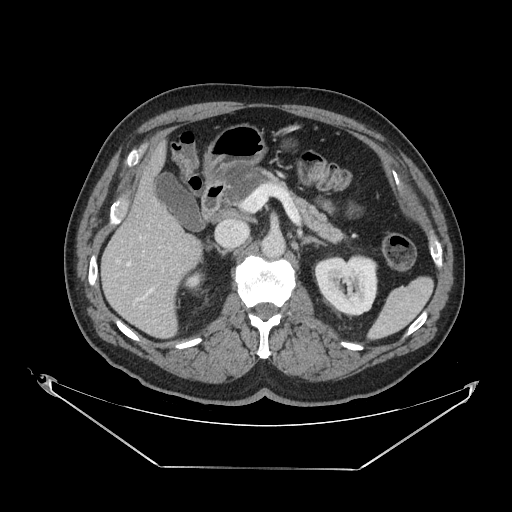 CT image. Abdomen.
pancreas:
  - [x1=222, y1=161, x2=348, y2=243]
pancreatic_tumor:
  - [x1=229, y1=167, x2=262, y2=201]